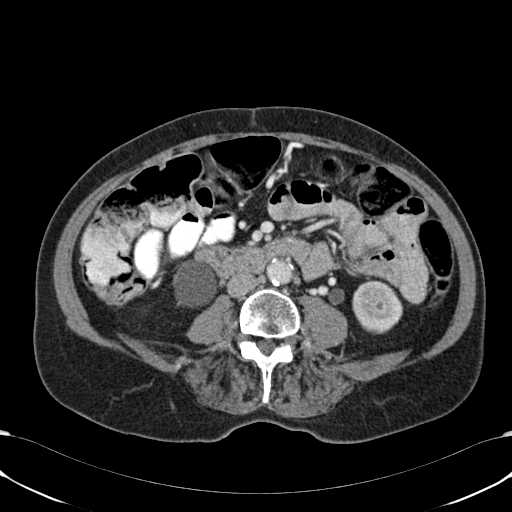

CT scan slice | Abdomen

2 kidney regions appear at bbox=[179, 291, 212, 303]; bbox=[353, 281, 401, 332].